Chest | CT | Slice 410/588 | Field of view 351x351 mm
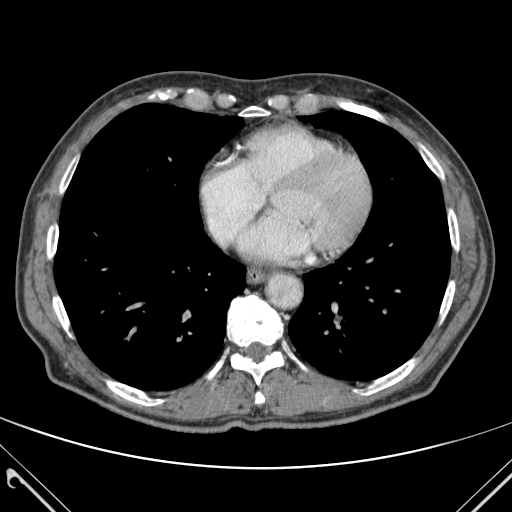
* lung: (left=54, top=103, right=245, bottom=390), (left=288, top=111, right=450, bottom=380)
* bone: (left=255, top=392, right=264, bottom=403), (left=227, top=295, right=282, bottom=345), (left=107, top=381, right=162, bottom=405), (left=59, top=159, right=75, bottom=196), (left=440, top=281, right=454, bottom=319), (left=231, top=352, right=283, bottom=384), (left=53, top=292, right=68, bottom=331), (left=360, top=360, right=413, bottom=394), (left=239, top=106, right=269, bottom=116), (left=340, top=102, right=383, bottom=119), (left=421, top=145, right=443, bottom=178), (left=47, top=216, right=58, bottom=260), (left=208, top=361, right=222, bottom=378), (left=448, top=210, right=458, bottom=249)